CT. Slice 344/574. 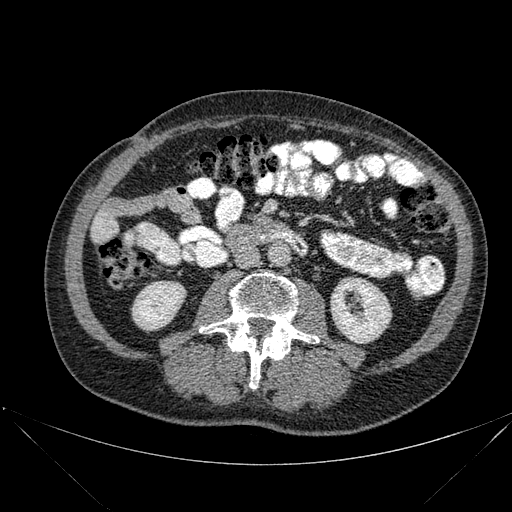
bone: (x1=199, y1=272, x2=319, y2=388) | kidney: (x1=331, y1=278, x2=391, y2=343), (x1=132, y1=281, x2=185, y2=330)